CT, Lower abdomen, Field of view 400 mm wide, 0.80 mm slice spacing
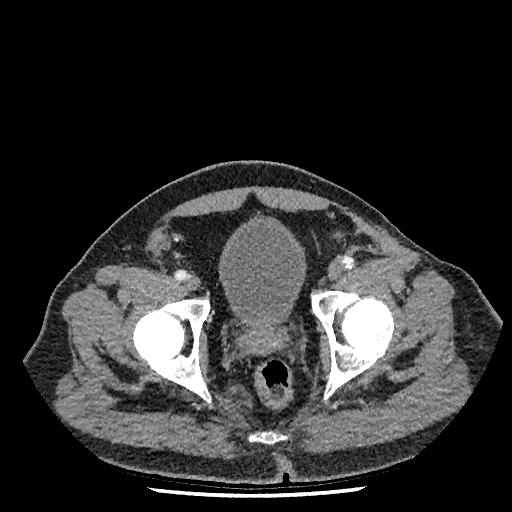
The urinary bladder is bounded by [218, 219, 307, 324].